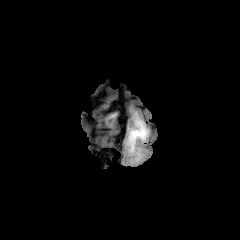
FLAIR magnetic resonance.
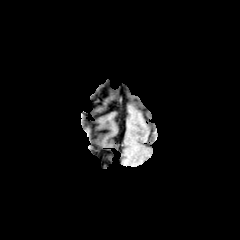
Same slice, T1-weighted MR.
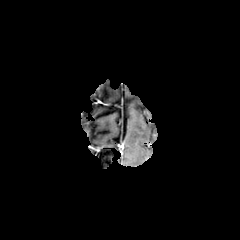
Post-contrast T1-weighted MR of the same slice.
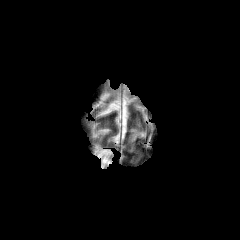
T2-weighted MR image.
Brain
Findings:
* edema: (126,118,148,152)